Slice 322/647, CT scan slice
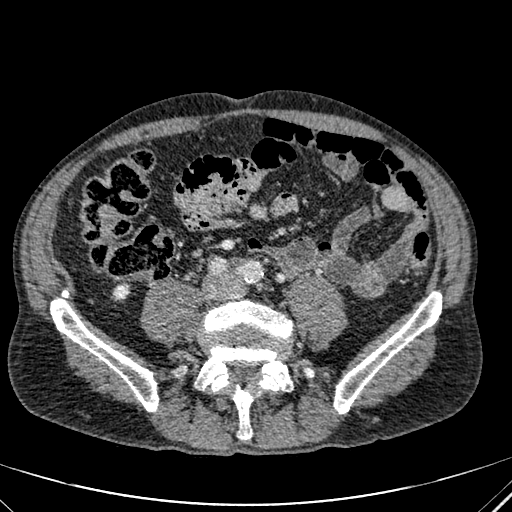
The kidney lies within <box>115,286,127,297</box>.